Slice 26/45 | 512x512 px | Liver | CT scan slice

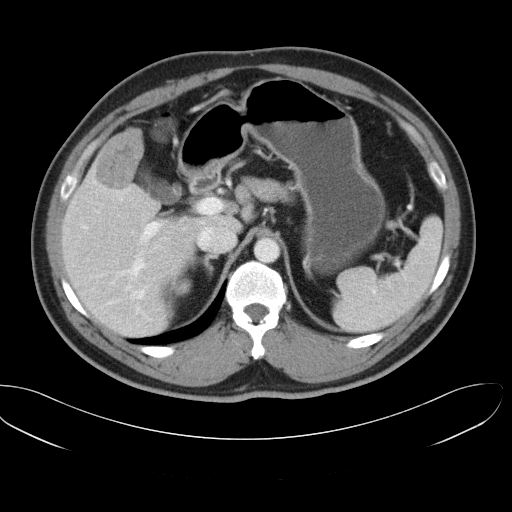

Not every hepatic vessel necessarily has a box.
Liver tumor = (x1=95, y1=129, x2=142, y2=189).
Hepatic vessel = (x1=125, y1=285, x2=131, y2=290), (x1=155, y1=244, x2=159, y2=247), (x1=81, y1=225, x2=87, y2=228), (x1=92, y1=181, x2=95, y2=183), (x1=141, y1=224, x2=158, y2=242), (x1=163, y1=237, x2=165, y2=238), (x1=200, y1=198, x2=222, y2=212), (x1=131, y1=287, x2=146, y2=300), (x1=204, y1=228, x2=208, y2=231), (x1=110, y1=251, x2=144, y2=284), (x1=117, y1=320, x2=119, y2=322), (x1=136, y1=305, x2=151, y2=320), (x1=81, y1=293, x2=82, y2=294), (x1=147, y1=278, x2=150, y2=279), (x1=106, y1=299, x2=120, y2=304).